Slice index 82; Field of view 240 mm wide, 1.00 mm slice spacing
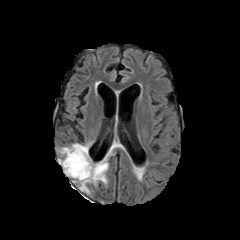
FLAIR MRI.
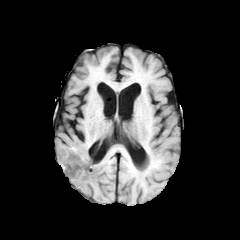
T1-weighted magnetic resonance.
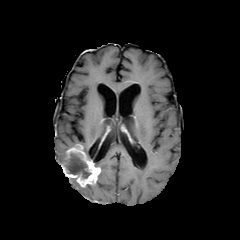
Same slice, post-contrast T1-weighted MR image.
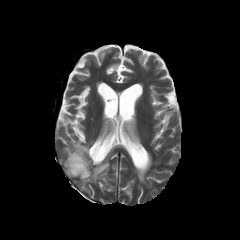
T2-weighted MRI of the same slice.
enhancing tumor: box(64, 145, 100, 186) | non-enhancing tumor core: box(66, 152, 90, 177); box(82, 148, 99, 166) | edema: box(136, 168, 143, 181); box(60, 142, 78, 169); box(80, 184, 89, 193); box(92, 157, 108, 184)